Abdomen. CT scan slice.
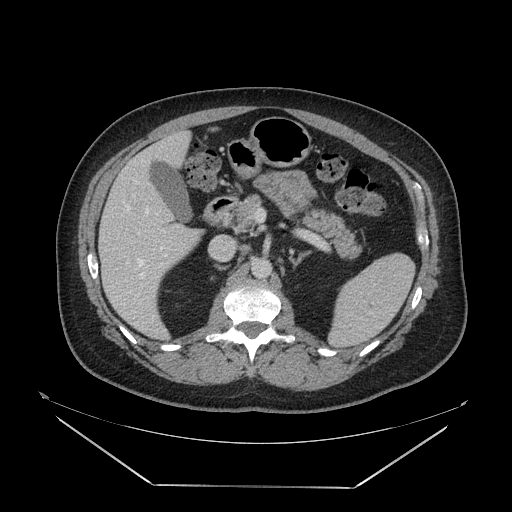 Pancreas at (237, 196, 259, 218), (303, 213, 360, 257).